CT; Slice index 54
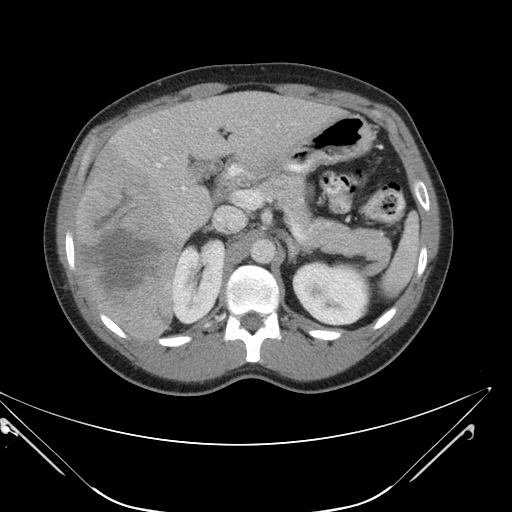 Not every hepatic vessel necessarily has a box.
<segmentation>
  <liver_tumor>[x1=76, y1=148, x2=177, y2=338]</liver_tumor>
  <hepatic_vessel>[x1=157, y1=163, x2=160, y2=166], [x1=277, y1=124, x2=278, y2=126], [x1=169, y1=218, x2=172, y2=220], [x1=182, y1=187, x2=185, y2=189], [x1=256, y1=129, x2=257, y2=131], [x1=153, y1=129, x2=155, y2=131], [x1=162, y1=157, x2=166, y2=160], [x1=215, y1=207, x2=243, y2=228], [x1=245, y1=121, x2=247, y2=123]</hepatic_vessel>
</segmentation>